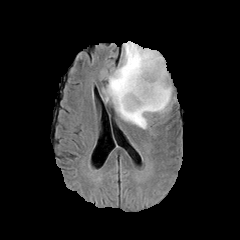
FLAIR MR image.
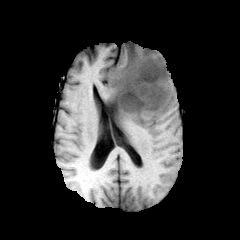
T1-weighted MR image.
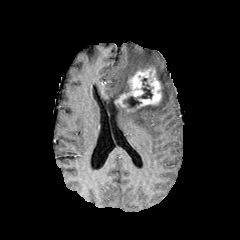
Post-contrast T1-weighted MRI of the same slice.
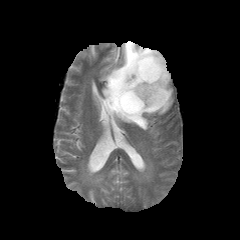
T2-weighted magnetic resonance of the same slice.
Head
<segmentation>
  <non-enhancing_tumor_core>x1=123, y1=96, x2=141, y2=107; x1=141, y1=78, x2=152, y2=98</non-enhancing_tumor_core>
  <edema>x1=103, y1=41, x2=173, y2=129</edema>
  <enhancing_tumor>x1=114, y1=66, x2=162, y2=112</enhancing_tumor>
</segmentation>